Head.
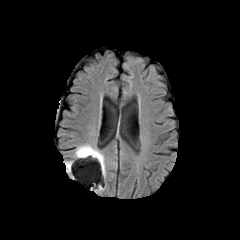
FLAIR MRI.
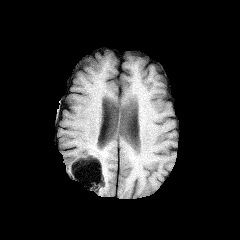
Same slice, T1-weighted MRI.
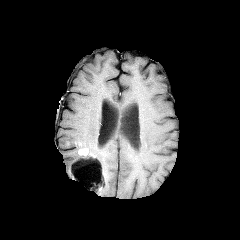
Post-contrast T1-weighted MRI.
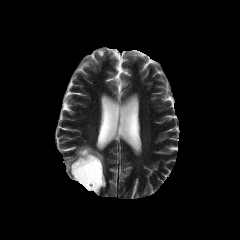
Same slice, T2-weighted MRI.
The non-enhancing tumor core is located at bbox=[75, 152, 101, 173]. 3 edema regions are located at bbox=[100, 153, 106, 179]; bbox=[73, 143, 101, 160]; bbox=[65, 158, 73, 172]. The enhancing tumor lies within bbox=[78, 148, 96, 157].